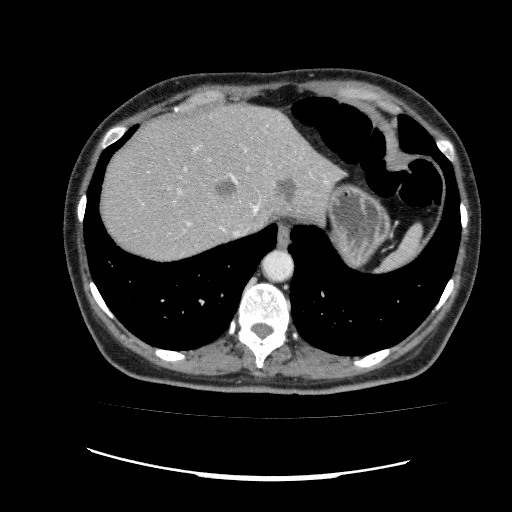 Image size 512x512. CT scan slice.
liver:
  - [x1=101, y1=103, x2=346, y2=262]
liver_lesion:
  - [x1=215, y1=179, x2=235, y2=199]
  - [x1=273, y1=179, x2=296, y2=205]